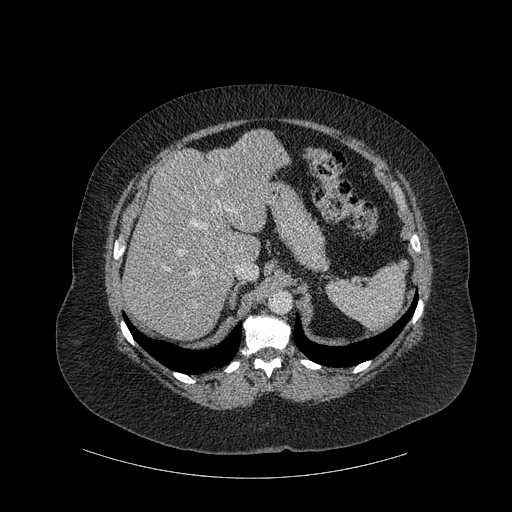
Abdomen, Computed tomography

Segmented structures:
* bone: l=301, t=360, r=320, b=369; l=121, t=321, r=133, b=344; l=243, t=316, r=289, b=354; l=353, t=361, r=370, b=372; l=254, t=358, r=280, b=376; l=411, t=235, r=419, b=251; l=174, t=373, r=194, b=383; l=114, t=241, r=123, b=258; l=225, t=362, r=239, b=372; l=413, t=300, r=422, b=322
* lung: l=293, t=298, r=416, b=366; l=124, t=316, r=241, b=373
* liver: l=122, t=129, r=289, b=340